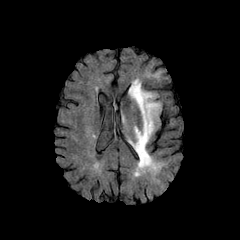
FLAIR MR.
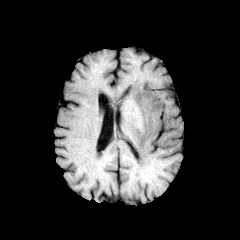
T1-weighted magnetic resonance.
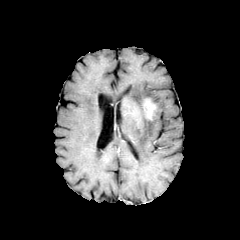
Post-contrast T1-weighted MR.
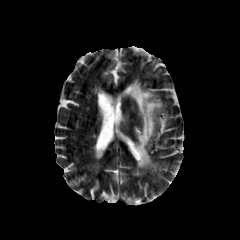
Same slice, T2-weighted MR image.
The enhancing tumor appears at bbox(143, 98, 158, 121). The edema is located at bbox(127, 79, 161, 176).